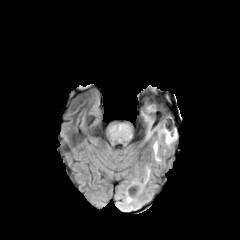
FLAIR MRI.
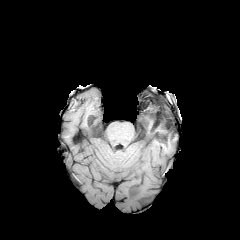
Same slice, T1-weighted MRI.
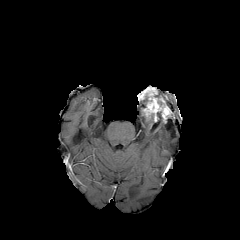
Post-contrast T1-weighted MR image of the same slice.
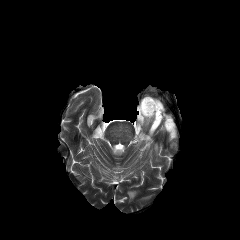
T2-weighted MRI.
Image size 240x240, Brain
2 edema regions are located at [153,143,160,161], [154,122,176,143]. 2 enhancing tumor regions are bounded by [141,101,161,119], [162,110,169,123]. The non-enhancing tumor core is at [152,110,163,121].